Abdomen; Slice 56/137; Field of view 409 mm wide, 1.50 mm slice spacing; CT scan slice

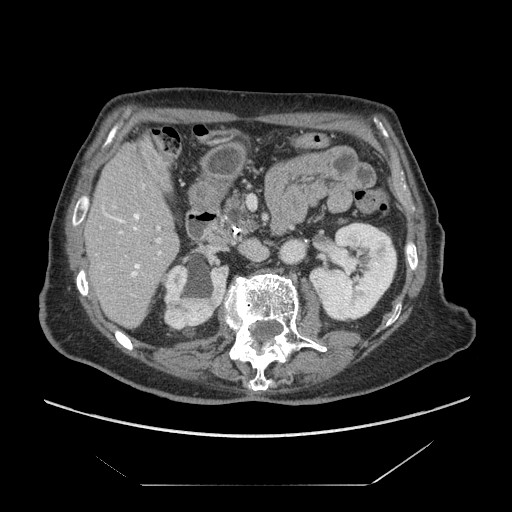
pancreas: bbox=[319, 215, 354, 230]; bbox=[219, 188, 264, 242]